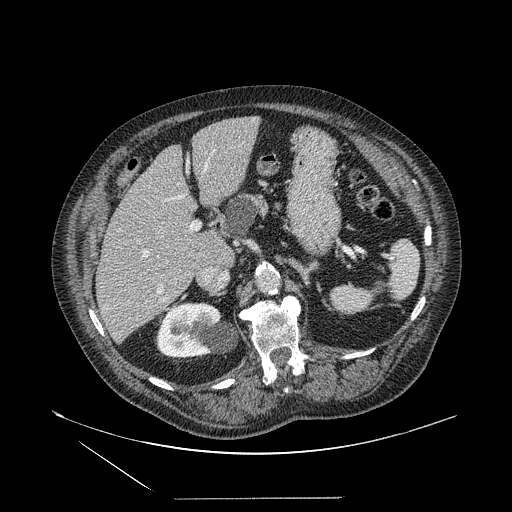

CT scan slice
The pancreas is located at 223:190:270:236. The pancreatic tumor is at 226:196:257:235.